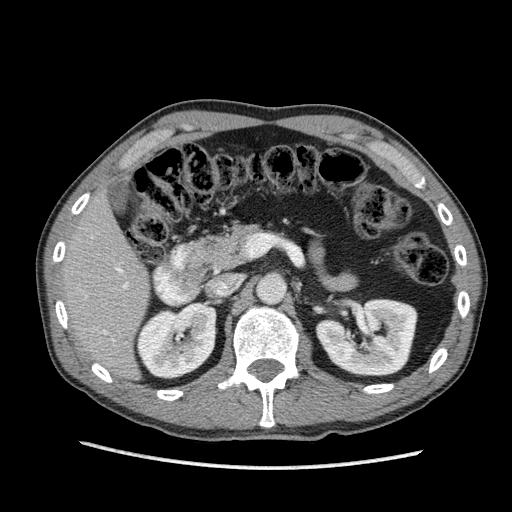

CT scan slice; Image size 512x512
The liver lies within bbox(60, 189, 150, 380). 2 kidney regions appear at bbox(138, 304, 215, 377); bbox(317, 300, 415, 374).